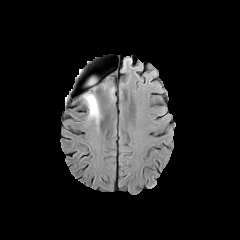
FLAIR MR.
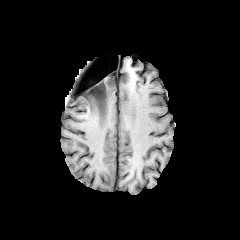
T1-weighted magnetic resonance.
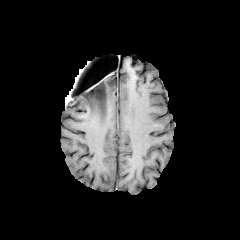
Post-contrast T1-weighted MR image of the same slice.
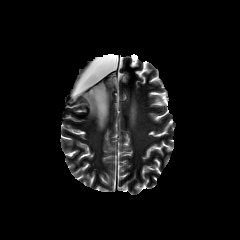
T2-weighted MR image.
240x240 px
Non-enhancing tumor core — x1=86 y1=84 x2=105 y2=115.
Edema — x1=87 y1=78 x2=96 y2=91, x1=82 y1=92 x2=107 y2=124, x1=104 y1=88 x2=113 y2=103.